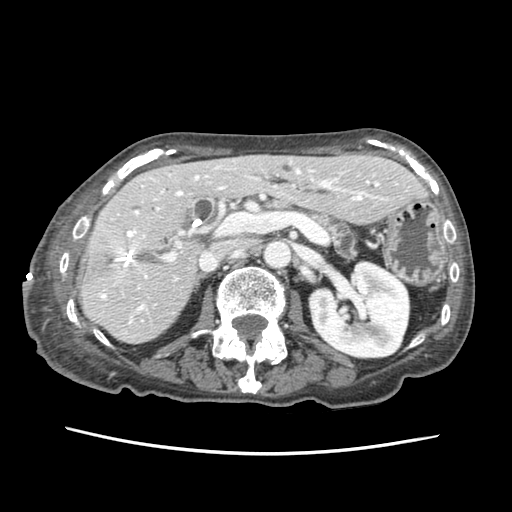

CT; Abdomen; 512x512 px
Segmented structures:
* pancreas: 308,213,355,259